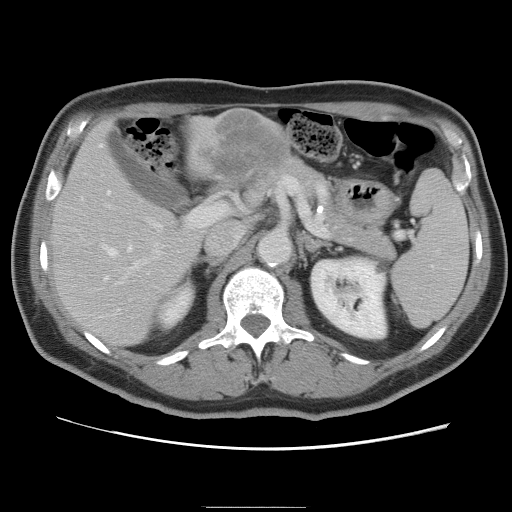

CT image
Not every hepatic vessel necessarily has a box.
Hepatic vessel — (107,191,110,193), (107,205,109,206), (155,242,163,255), (117,267,130,283), (132,260,145,268), (187,205,227,226), (99,144,101,146), (149,219,162,227), (114,309,118,313), (104,275,107,279), (81,197,83,199), (127,245,131,250), (102,244,116,254).
Liver tumor — (204,113,282,188).